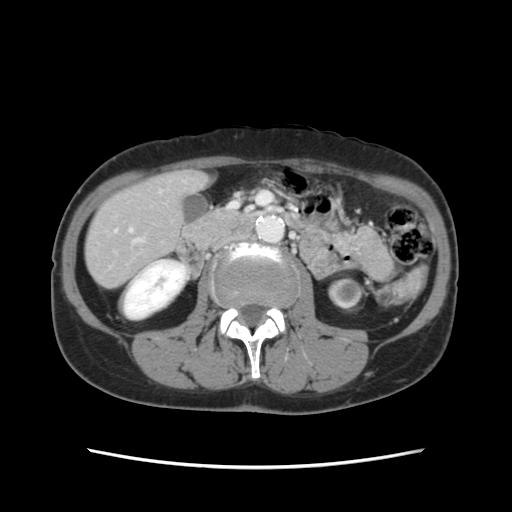

Computed tomography
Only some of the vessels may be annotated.
Hepatic vessel at x1=129 y1=229 x2=131 y2=231, x1=135 y1=239 x2=138 y2=242.